CT slice, Image size 512x512

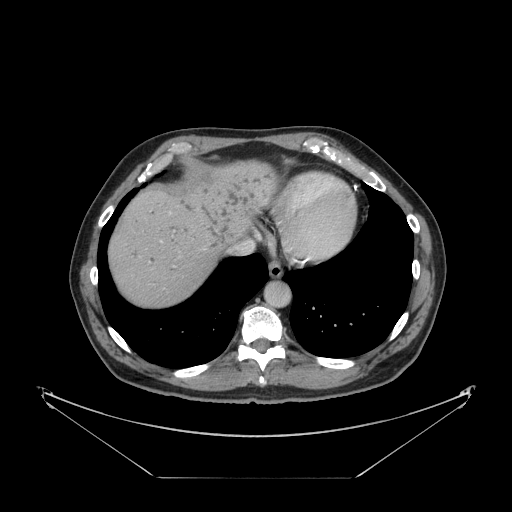
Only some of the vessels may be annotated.
hepatic_vessel:
  - 257 235 259 238
  - 229 240 253 253